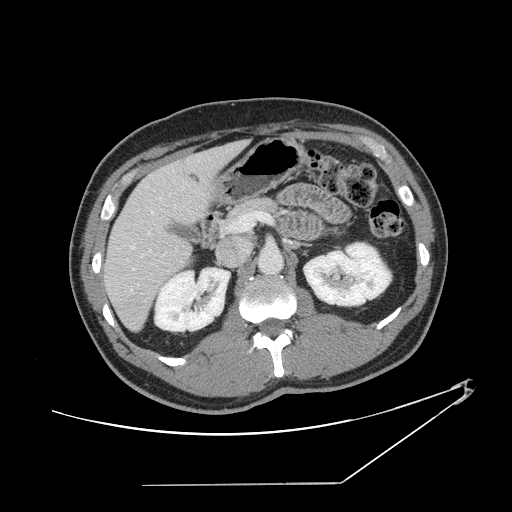

CT image, Abdomen

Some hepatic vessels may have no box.
{
  "hepatic_vessel": [
    "[141,255,142,256]",
    "[126,259,127,260]",
    "[131,246,134,248]",
    "[131,289,132,290]",
    "[162,252,166,256]"
  ]
}